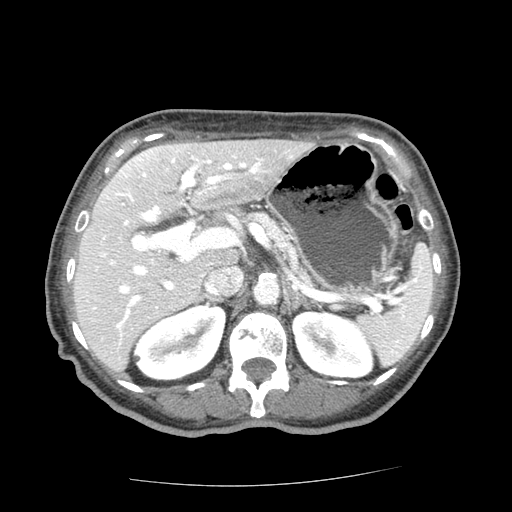
CT image

Findings:
* pancreas: <bbox>299, 269, 310, 282</bbox>, <bbox>249, 212, 291, 256</bbox>